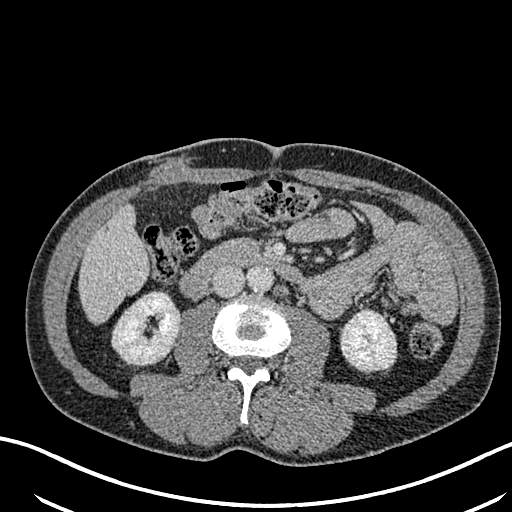
CT, Abdomen, 512x512
The liver lies within 79, 206, 147, 322. The focal liver lesion appears at 102, 223, 109, 233. 2 kidney regions appear at 113, 293, 179, 364; 341, 311, 395, 370.